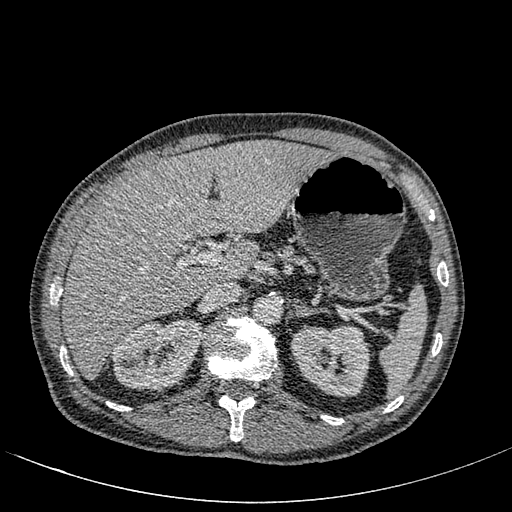
Computed tomography
Hepatic lesion: bounding box <bbox>155, 169, 166, 178</bbox>.
Liver: bounding box <bbox>62, 140, 331, 379</bbox>.
Kidney: bounding box <bbox>112, 320, 203, 389</bbox>, <bbox>291, 326, 369, 396</bbox>.